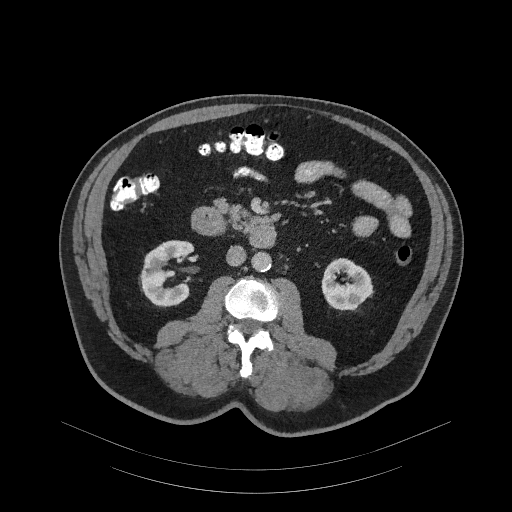

CT slice

Pancreas = left=215, top=199, right=273, bottom=233.